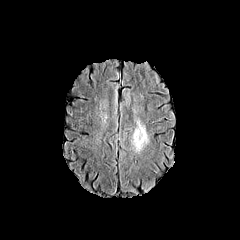
FLAIR MR.
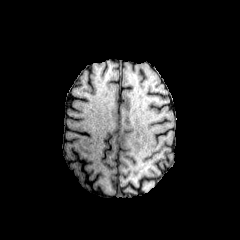
T1-weighted MR image.
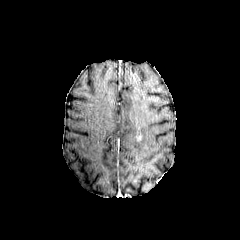
Post-contrast T1-weighted MR image.
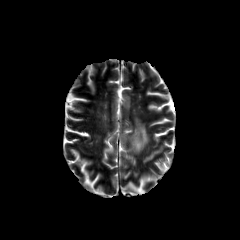
T2-weighted MR image.
Image size 240x240.
Findings:
- edema: 133 125 148 151